Magnetic resonance; Hippocampus
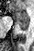
- posterior hippocampus: x1=17 y1=23 x2=28 y2=30
- anterior hippocampus: x1=11 y1=7 x2=28 y2=23